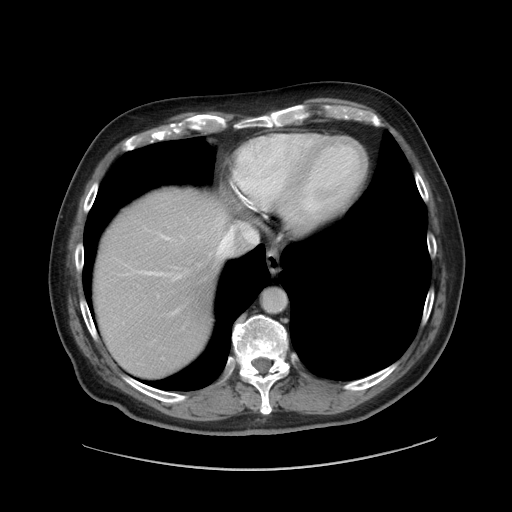 CT slice
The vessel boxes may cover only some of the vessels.
Annotated regions:
• hepatic vessel: region(217, 227, 233, 257); region(182, 237, 184, 240); region(214, 218, 223, 235); region(161, 235, 169, 239); region(240, 224, 256, 243); region(142, 271, 169, 275); region(174, 310, 177, 312); region(174, 274, 181, 279)